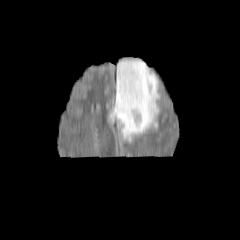
FLAIR MR.
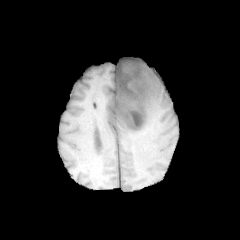
T1-weighted MRI of the same slice.
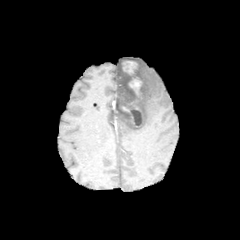
Post-contrast T1-weighted MR image.
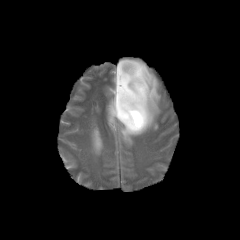
T2-weighted magnetic resonance.
Head.
Segmented structures:
- enhancing tumor: (left=123, top=61, right=137, bottom=73), (left=128, top=79, right=141, bottom=94)
- non-enhancing tumor core: (left=117, top=68, right=145, bottom=127)
- edema: (left=107, top=58, right=159, bottom=144)